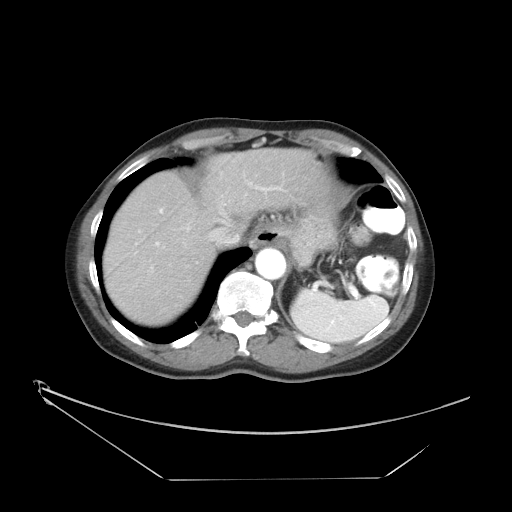 CT image; Liver
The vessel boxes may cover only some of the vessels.
Hepatic vessel — box(156, 242, 158, 244); box(138, 230, 140, 232); box(259, 187, 282, 191); box(247, 182, 251, 185); box(160, 209, 162, 212).